CT scan slice, Slice index 40 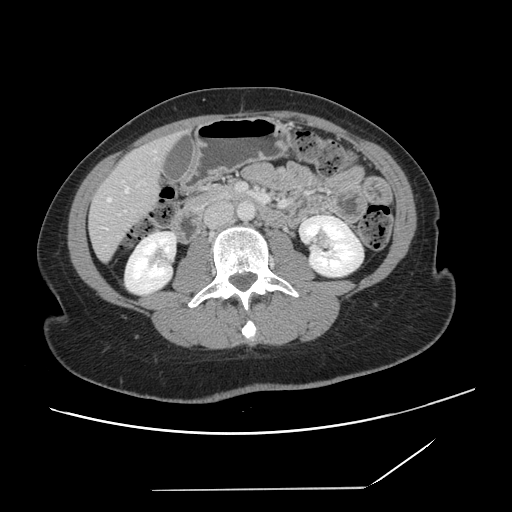 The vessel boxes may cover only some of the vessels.
4 hepatic vessel regions appear at [x1=118, y1=214, x2=119, y2=215], [x1=126, y1=188, x2=128, y2=192], [x1=107, y1=198, x2=110, y2=200], [x1=104, y1=228, x2=107, y2=229].